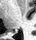
MR
Posterior hippocampus: bounding box (12, 31, 16, 33).